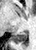
36x50. Hippocampus. MRI slice. - posterior hippocampus: [11,31,27,43]